CT image; Chest 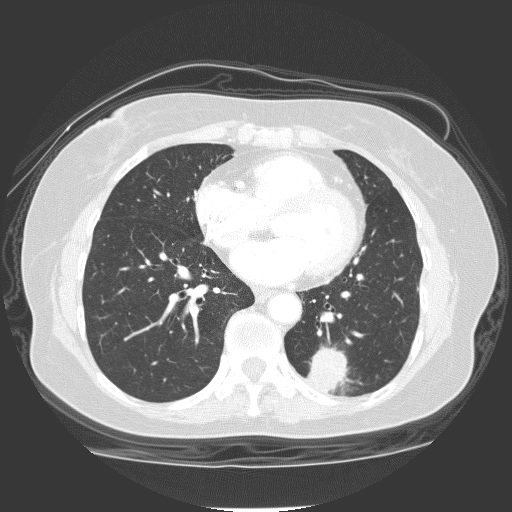

lung tumor: box(307, 347, 346, 391)